CT image 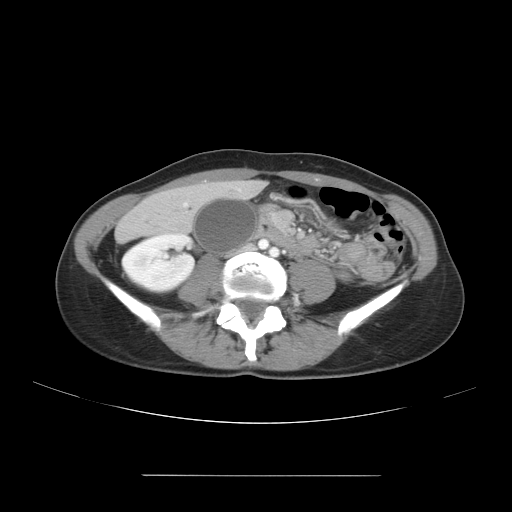
The pancreas lies within l=271, t=211, r=291, b=227.